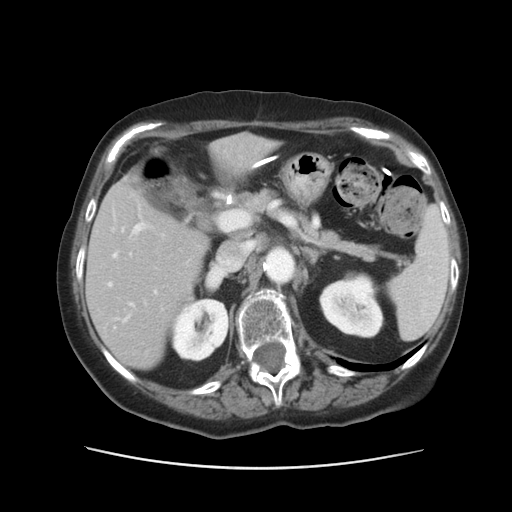
CT. Abdomen. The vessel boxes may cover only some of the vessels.
{
  "hepatic_vessel": [
    "[x1=154, y1=292, x2=156, y2=293]",
    "[x1=107, y1=283, x2=111, y2=286]",
    "[x1=161, y1=233, x2=166, y2=237]",
    "[x1=113, y1=212, x2=114, y2=220]",
    "[x1=217, y1=207, x2=251, y2=230]",
    "[x1=112, y1=252, x2=116, y2=257]",
    "[x1=132, y1=204, x2=145, y2=235]",
    "[x1=216, y1=193, x2=225, y2=197]",
    "[x1=113, y1=316, x2=129, y2=322]",
    "[x1=128, y1=303, x2=133, y2=307]",
    "[x1=232, y1=201, x2=233, y2=203]",
    "[x1=110, y1=227, x2=123, y2=231]"
  ]
}